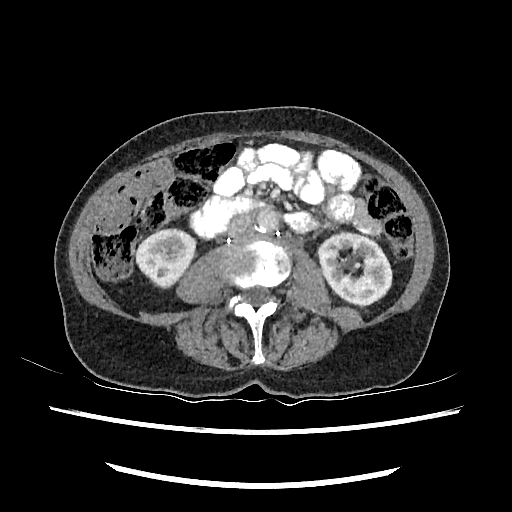

512x512. CT scan slice. <segmentation>
  <kidney>[319, 232, 391, 304], [137, 229, 194, 285]</kidney>
</segmentation>